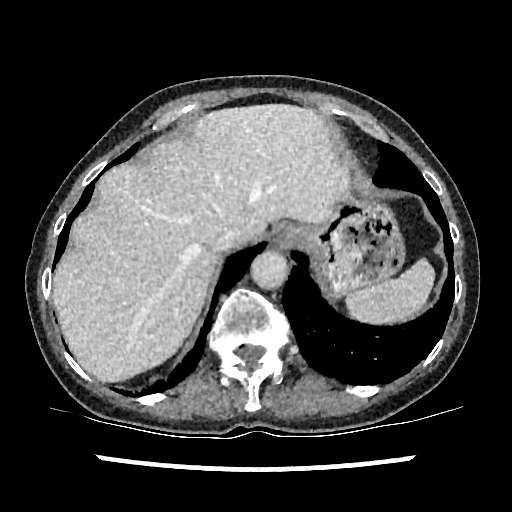

Image size 512x512; Computed tomography
<segmentation>
  <liver>54, 107, 347, 381</liver>
</segmentation>